512x512 px | Computed tomography | Slice index 477
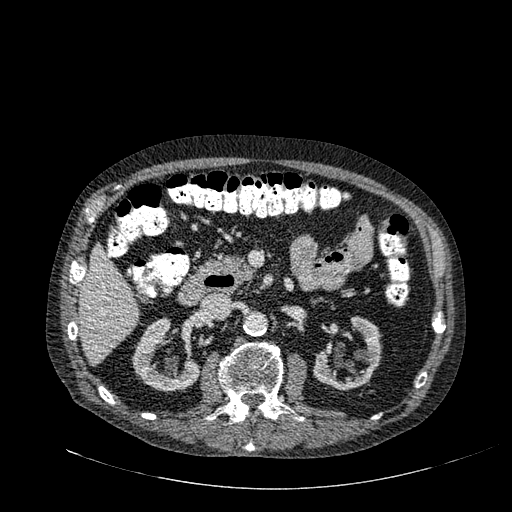
liver:
  - (x1=81, y1=245, x2=138, y2=364)
kidney:
  - (x1=131, y1=318, x2=200, y2=391)
  - (x1=329, y1=323, x2=337, y2=334)
  - (x1=313, y1=316, x2=381, y2=390)